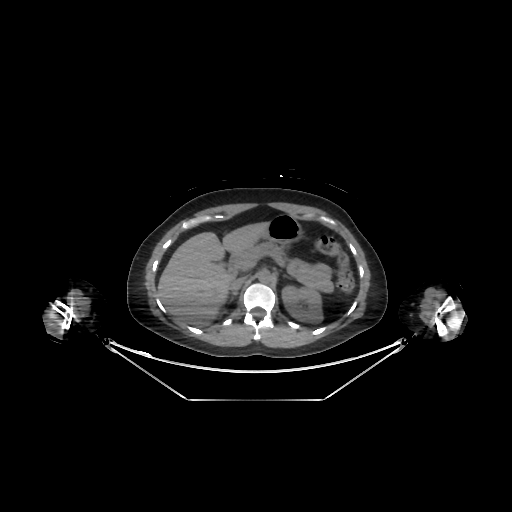

512x512; CT image
The kidney is bounded by [x1=281, y1=285, x2=322, y2=323]. The liver lies within [x1=157, y1=223, x2=272, y2=330].